512x512 px. Slice 54 of 85. CT slice.
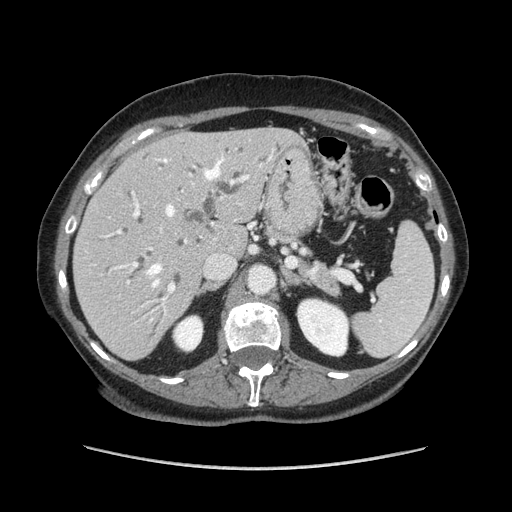 The pancreas lies within left=300, top=257, right=341, bottom=295.